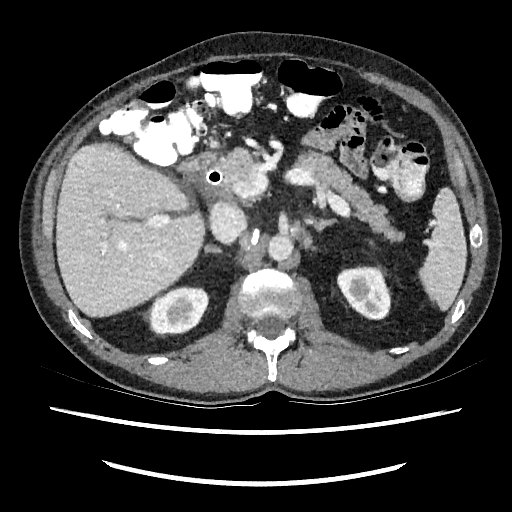

Computed tomography. Liver.
Kidney = rect(338, 268, 389, 318); rect(151, 288, 207, 332).
Liver = rect(56, 145, 204, 316).